Image size 320x320, Heart, Image width 400 mm, MR
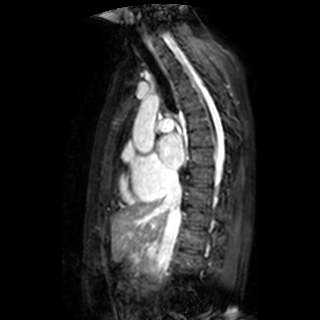 Left atrium — bbox=[158, 133, 184, 169].